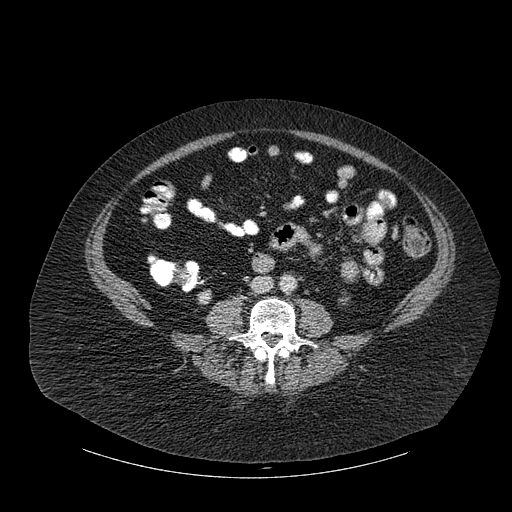
CT scan slice, 512x512 px, Abdomen

The kidney lies within [199,291,210,303]. The bone is located at [233,299,309,383].